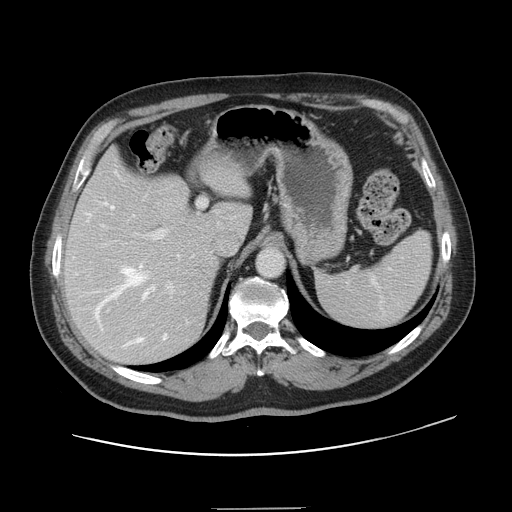

CT image | 512x512 px

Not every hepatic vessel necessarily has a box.
Hepatic vessel: left=95, top=268, right=145, bottom=321; left=150, top=230, right=164, bottom=238; left=163, top=334, right=165, bottom=339; left=139, top=265, right=141, bottom=269; left=169, top=285, right=172, bottom=290; left=103, top=202, right=108, bottom=204; left=87, top=213, right=89, bottom=216; left=144, top=285, right=154, bottom=297; left=110, top=205, right=113, bottom=208; left=126, top=337, right=143, bottom=344.